FLAIR MR image.
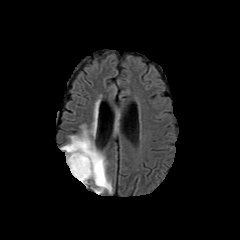
T1-weighted magnetic resonance.
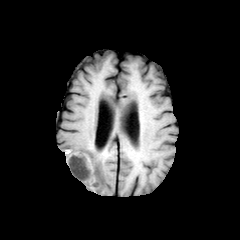
Post-contrast T1-weighted MR image.
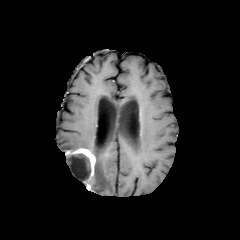
T2-weighted MR.
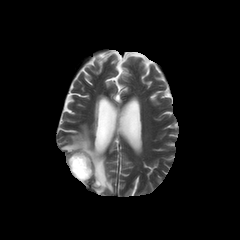
Image size 240x240
<segmentation>
  <non-enhancing_tumor_core>(67,149,90,184)</non-enhancing_tumor_core>
  <enhancing_tumor>(71,148,95,177)</enhancing_tumor>
  <edema>(62,123,113,193)</edema>
</segmentation>